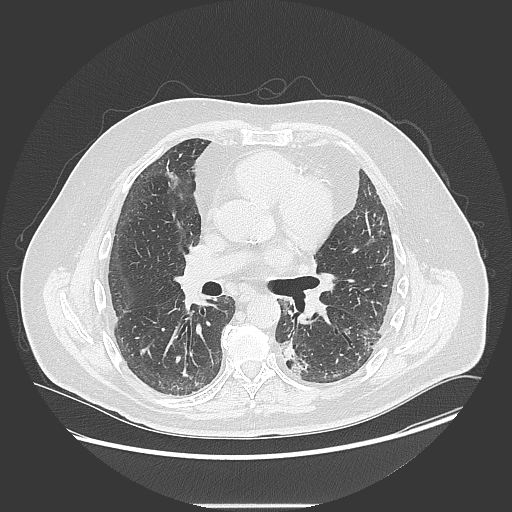

CT scan slice; Thorax
<segmentation>
  <lung_tumor>left=278, top=299, right=308, bottom=379</lung_tumor>
</segmentation>